Magnetic resonance, Medial temporal lobe
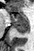
<segmentation>
  <anterior_hippocampus>l=10, t=13, r=29, b=24</anterior_hippocampus>
  <posterior_hippocampus>l=13, t=25, r=29, b=34</posterior_hippocampus>
</segmentation>